FLAIR MR image.
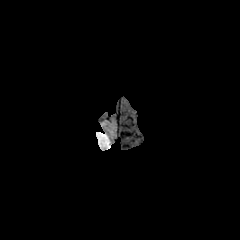
T1-weighted MRI.
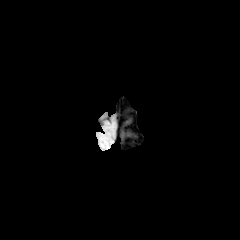
Post-contrast T1-weighted magnetic resonance.
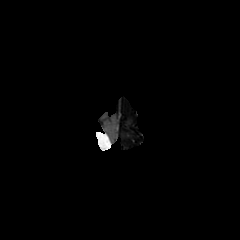
T2-weighted MR image.
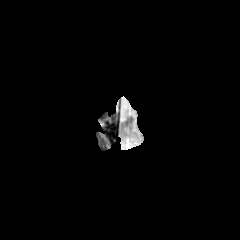
Image size 240x240
Segmented structures:
- enhancing tumor: <bbox>96, 132, 110, 150</bbox>